Field of view 458x458 mm; 512x512 px; CT; Abdomen 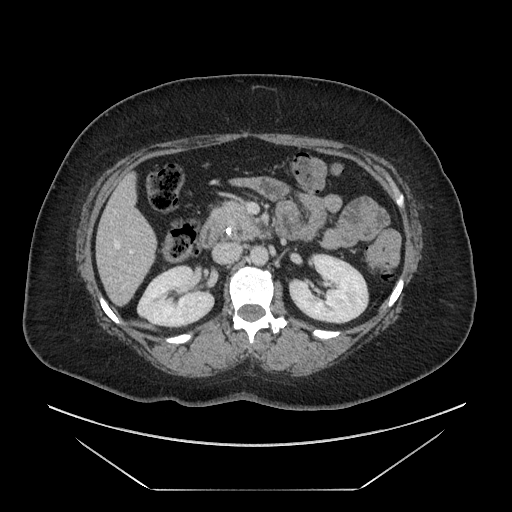
Annotated regions:
• pancreas: left=220, top=202, right=259, bottom=240